512x512; CT slice 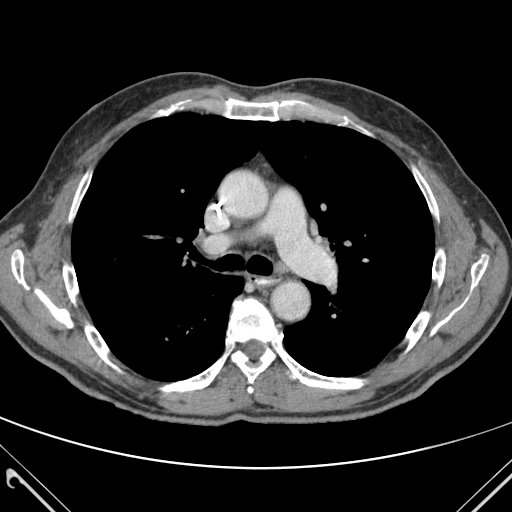

<segmentation>
  <lung>(left=72, top=112, right=434, bottom=380)</lung>
  <bone>(left=213, top=98, right=309, bottom=120), (left=406, top=312, right=429, bottom=350), (left=413, top=169, right=438, bottom=217), (left=432, top=250, right=445, bottom=285), (left=85, top=325, right=114, bottom=367), (left=161, top=298, right=362, bottom=391), (left=158, top=102, right=183, bottom=115), (left=35, top=289, right=72, bottom=327), (left=69, top=174, right=90, bottom=220), (left=310, top=106, right=352, bottom=124), (left=470, top=255, right=487, bottom=292), (left=11, top=250, right=29, bottom=289), (left=431, top=296, right=468, bottom=334), (left=63, top=266, right=78, bottom=302)</bone>
</segmentation>